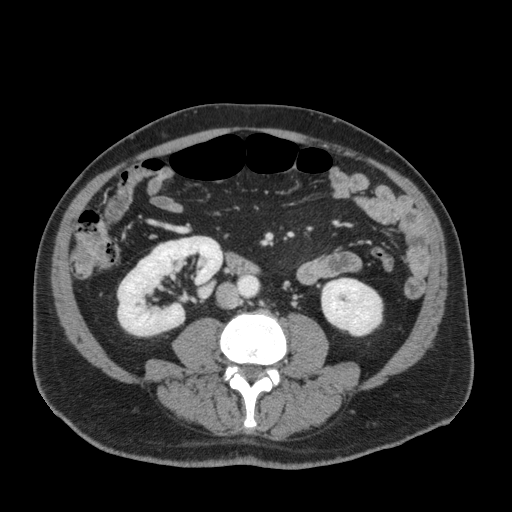 CT scan slice, 512x512
<segmentation>
  <kidney>[x1=322, y1=278, x2=381, y2=335], [x1=118, y1=236, x2=222, y2=335]</kidney>
</segmentation>